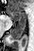

MR | 34x51 px | Medial temporal lobe
Anterior hippocampus at x1=8 y1=12 x2=25 y2=21.
Posterior hippocampus at x1=10 y1=22 x2=26 y2=39.